Abdomen; CT scan slice 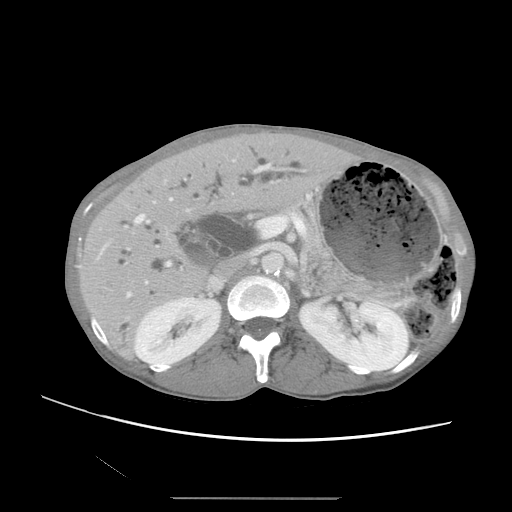 The pancreas is at 293, 203, 321, 250.